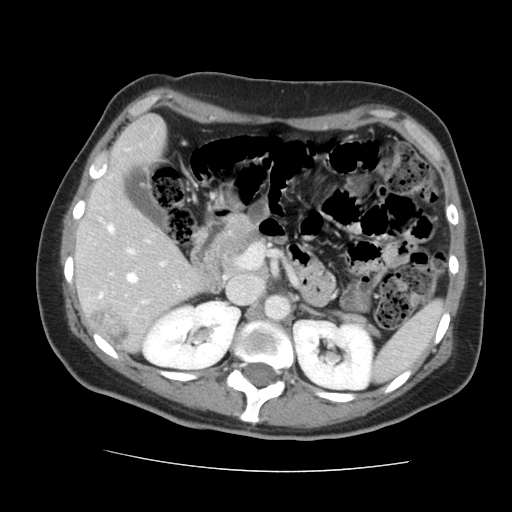 Abdomen, CT slice, Image size 512x512
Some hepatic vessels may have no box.
Hepatic vessel: bounding box <bbox>107, 226, 112, 232</bbox>, <bbox>127, 274, 136, 282</bbox>, <bbox>142, 301, 145, 303</bbox>, <bbox>127, 249, 132, 253</bbox>, <bbox>98, 294, 102, 298</bbox>, <bbox>161, 264, 163, 265</bbox>.
Liver tumor: bounding box <bbox>91, 306, 132, 346</bbox>.